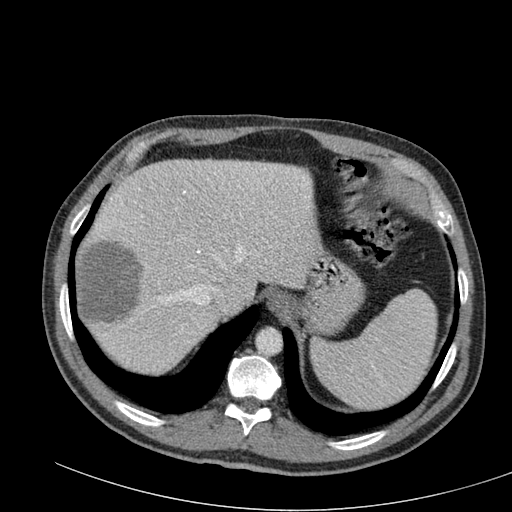

CT image, Abdomen
Focal liver lesion at <box>74,240,144,322</box>.
Liver at <box>83,160,314,374</box>.